Thorax, 512x512 px, Slice index 644, Field of view 360 mm wide, 0.80 mm slice spacing, CT scan slice

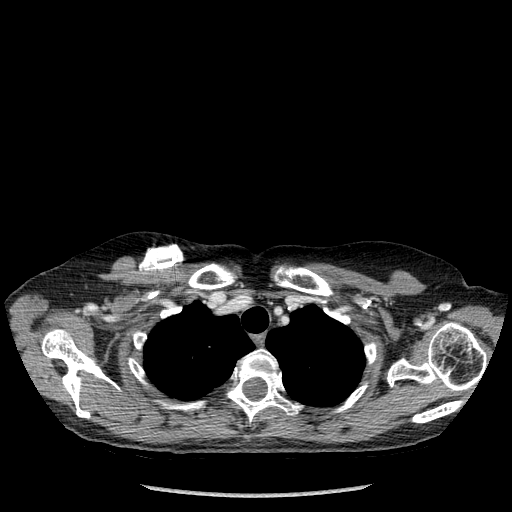
2 lung regions appear at {"x1": 266, "y1": 304, "x2": 364, "y2": 406}, {"x1": 144, "y1": 301, "x2": 268, "y2": 400}. 13 bone regions are bounded by {"x1": 133, "y1": 331, "x2": 146, "y2": 349}, {"x1": 128, "y1": 358, "x2": 146, "y2": 383}, {"x1": 335, "y1": 383, "x2": 367, "y2": 412}, {"x1": 226, "y1": 349, "x2": 302, "y2": 422}, {"x1": 160, "y1": 302, "x2": 181, "y2": 318}, {"x1": 41, "y1": 329, "x2": 119, "y2": 418}, {"x1": 275, "y1": 267, "x2": 332, "y2": 296}, {"x1": 364, "y1": 342, "x2": 376, "y2": 363}, {"x1": 387, "y1": 322, "x2": 486, "y2": 390}, {"x1": 323, "y1": 307, "x2": 350, "y2": 324}, {"x1": 188, "y1": 264, "x2": 235, "y2": 289}, {"x1": 156, "y1": 401, "x2": 204, "y2": 410}, {"x1": 412, "y1": 400, "x2": 463, "y2": 422}.